Medial temporal lobe; Slice 16/40; MRI 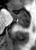
<segmentation>
  <anterior_hippocampus>bbox(11, 11, 29, 21)</anterior_hippocampus>
  <posterior_hippocampus>bbox(17, 22, 29, 27)</posterior_hippocampus>
</segmentation>